FLAIR MR image.
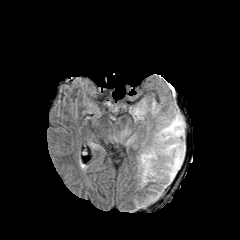
T1-weighted MR.
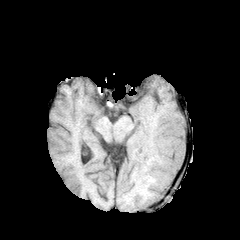
Post-contrast T1-weighted MR.
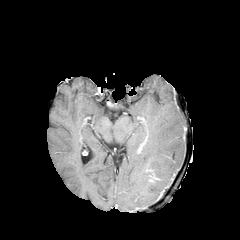
T2-weighted MR.
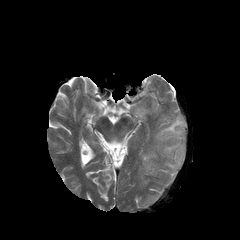
Brain
edema:
  - (158,114,184,141)
  - (140,153,159,185)
  - (159,142,184,188)